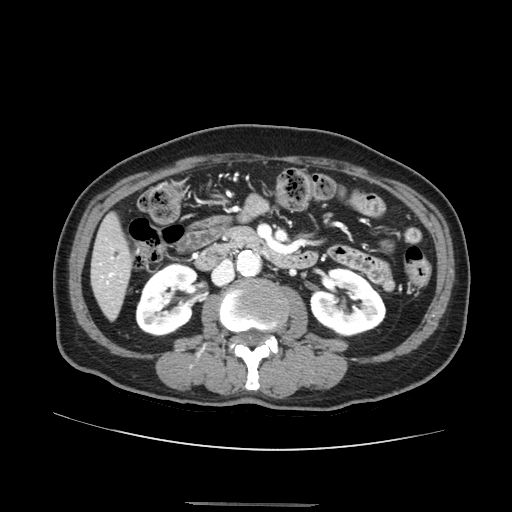 CT slice. Findings:
• pancreas: 234:228:255:241